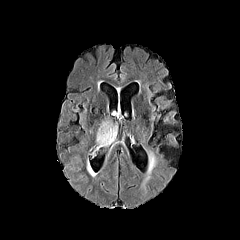
FLAIR MR image.
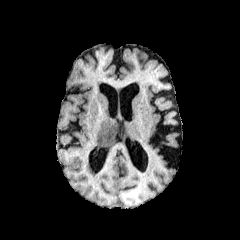
T1-weighted magnetic resonance of the same slice.
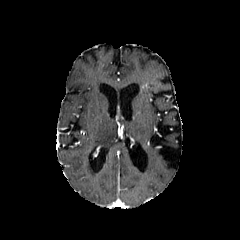
Same slice, post-contrast T1-weighted magnetic resonance.
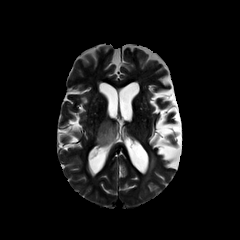
T2-weighted magnetic resonance.
2 edema regions are bounded by [86,158,95,177], [96,122,116,146].